Computed tomography

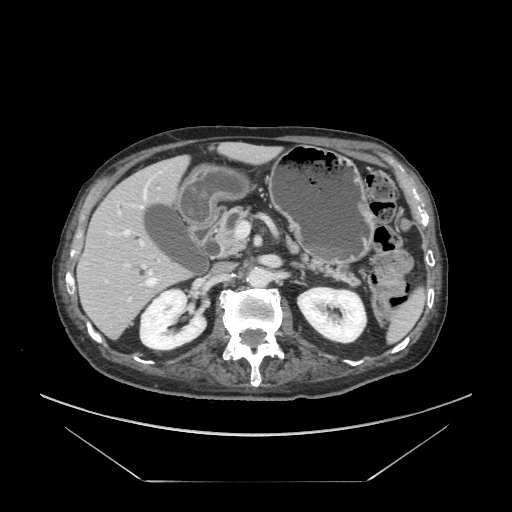 pancreas:
  - box=[286, 239, 298, 252]
  - box=[303, 257, 357, 285]
  - box=[216, 208, 246, 255]